Slice 90/155; 240x240
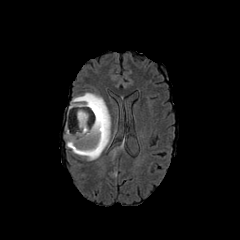
FLAIR MR image.
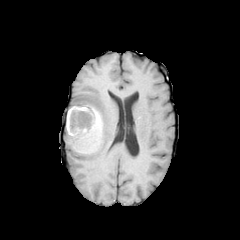
T1-weighted MR image.
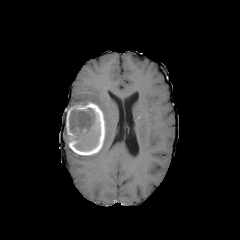
Same slice, post-contrast T1-weighted magnetic resonance.
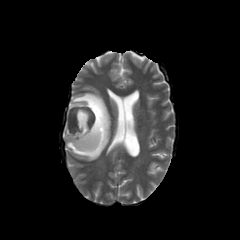
T2-weighted MRI.
{
  "edema": [
    "(left=71, top=92, right=111, bottom=160)"
  ],
  "non-enhancing_tumor_core": [
    "(left=69, top=108, right=99, bottom=148)"
  ],
  "enhancing_tumor": [
    "(left=65, top=103, right=105, bottom=155)"
  ]
}